240x240 px, Slice 66 of 155, Field of view 240x240 mm
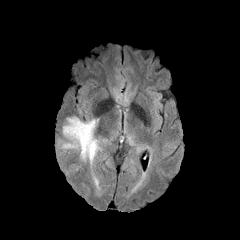
FLAIR MR.
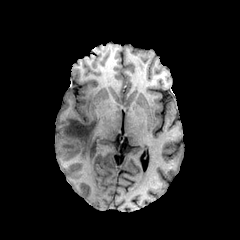
T1-weighted MRI.
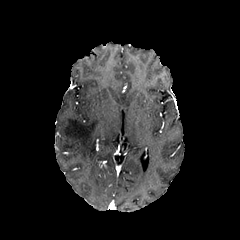
Post-contrast T1-weighted magnetic resonance of the same slice.
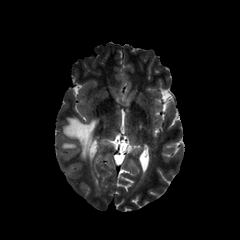
Same slice, T2-weighted MRI.
{"edema": ["<bbox>58, 116, 100, 163</bbox>"]}